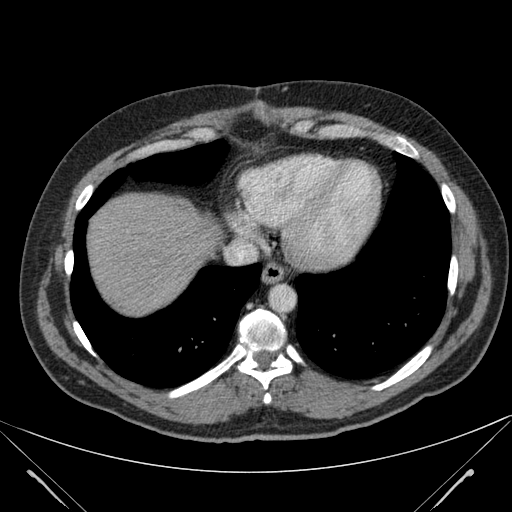
CT image
Liver at x1=87, y1=194, x2=221, y2=315.